Image size 512x512; Slice index 352; CT scan slice; Abdomen
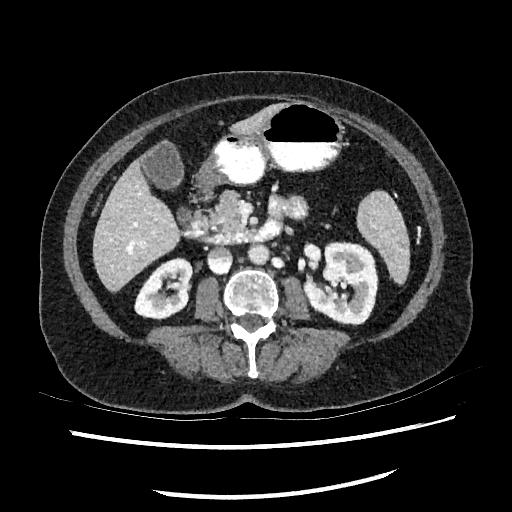
<segmentation>
  <liver>region(230, 104, 287, 133); region(92, 159, 179, 291)</liver>
  <kidney>region(135, 259, 191, 317); region(305, 243, 376, 323)</kidney>
</segmentation>